Slice 97/155 | 240x240 px
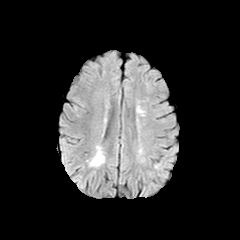
FLAIR magnetic resonance.
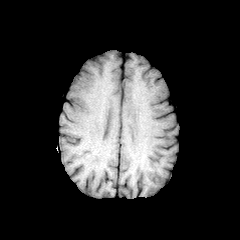
Same slice, T1-weighted MR image.
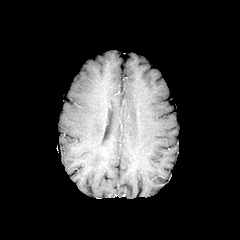
Post-contrast T1-weighted magnetic resonance.
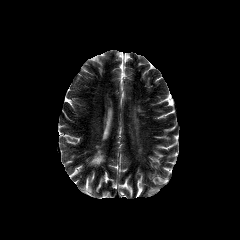
T2-weighted MRI of the same slice.
The edema appears at left=88, top=152, right=103, bottom=167.